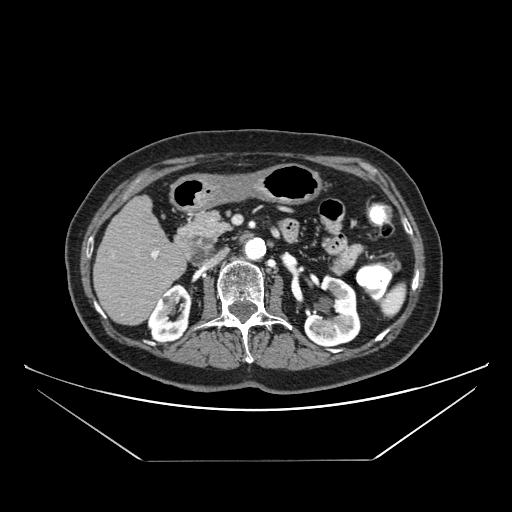

Computed tomography, Abdomen
The pancreatic tumor is at rect(189, 233, 214, 264). The pancreas is at rect(175, 208, 233, 262).